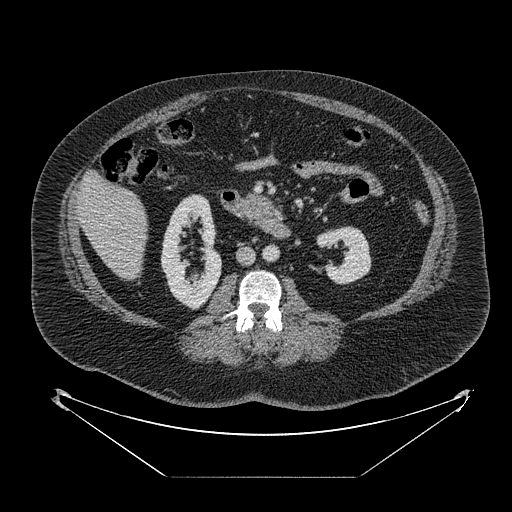
CT slice. Abdomen.

The pancreas lies within l=237, t=193, r=279, b=222.